240x240 px
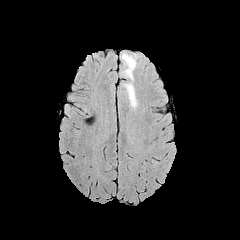
FLAIR MRI.
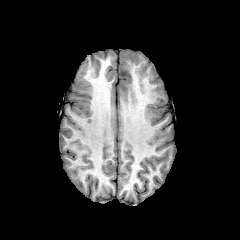
T1-weighted MR.
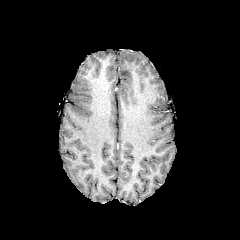
Post-contrast T1-weighted magnetic resonance of the same slice.
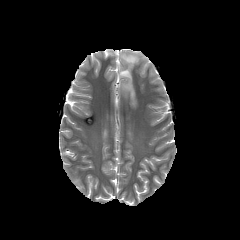
T2-weighted magnetic resonance.
The edema is at (120,52,139,107).